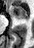 MRI
<segmentation>
  <anterior_hippocampus>10 6 28 19</anterior_hippocampus>
</segmentation>